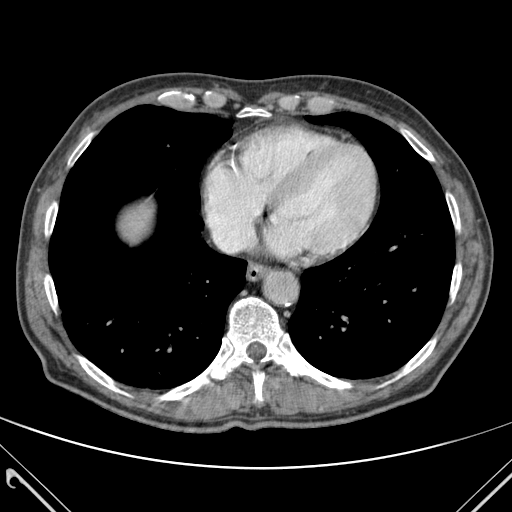

Thorax | CT
Lung: bounding box [49, 105, 246, 388], [288, 112, 454, 378].
Bone: bounding box [450, 265, 461, 298], [44, 273, 57, 312], [398, 339, 435, 377], [78, 356, 122, 392], [68, 133, 92, 163], [446, 194, 459, 229], [160, 297, 350, 399], [253, 373, 263, 400], [45, 201, 57, 235], [237, 108, 270, 116], [402, 130, 433, 160].